Slice 80/155, Brain
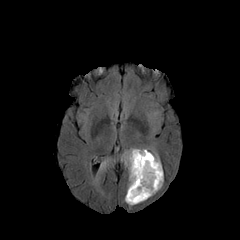
FLAIR magnetic resonance.
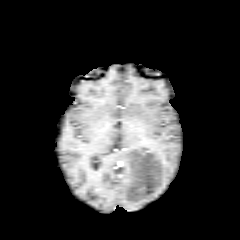
T1-weighted MR of the same slice.
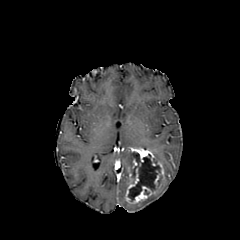
Post-contrast T1-weighted MR image.
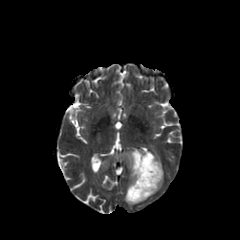
T2-weighted MR image of the same slice.
Findings:
* edema: (x1=121, y1=148, x2=133, y2=164), (x1=140, y1=147, x2=160, y2=161), (x1=99, y1=160, x2=108, y2=170), (x1=148, y1=177, x2=163, y2=197)
* enhancing tumor: (x1=154, y1=162, x2=163, y2=188), (x1=126, y1=148, x2=156, y2=202)
* non-enhancing tumor core: (x1=126, y1=152, x2=139, y2=184), (x1=128, y1=154, x2=159, y2=200)